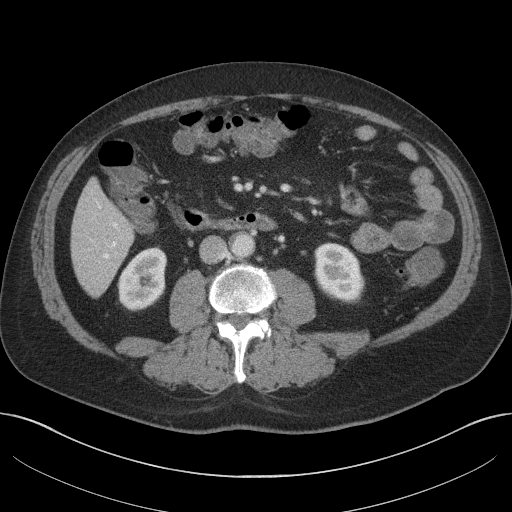
Liver. CT slice. 512x512. - liver: [x1=71, y1=181, x2=133, y2=294]
- kidney: [x1=119, y1=249, x2=165, y2=308], [x1=316, y1=244, x2=361, y2=299]